Field of view 497x497 mm | CT image 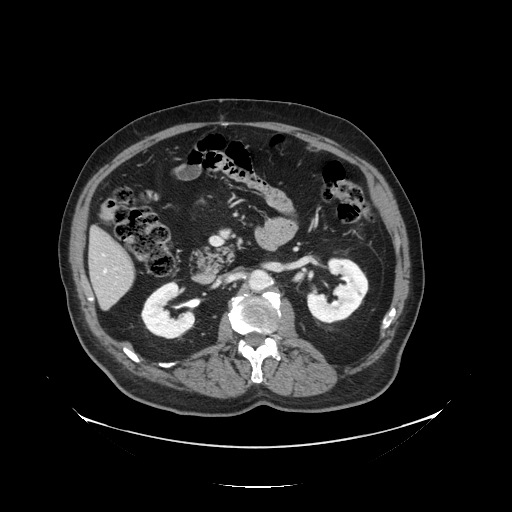

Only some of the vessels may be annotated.
hepatic_vessel:
  - box=[104, 269, 106, 273]
  - box=[103, 254, 104, 255]